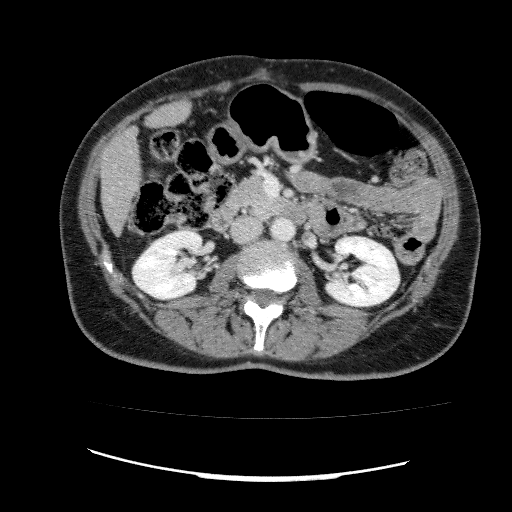 512x512 | Computed tomography
2 liver regions are located at (147,101,192,126), (100,128,139,235). 2 kidney regions are located at (133,231,201,298), (326,237,399,306).